Slice 251 of 536; CT image 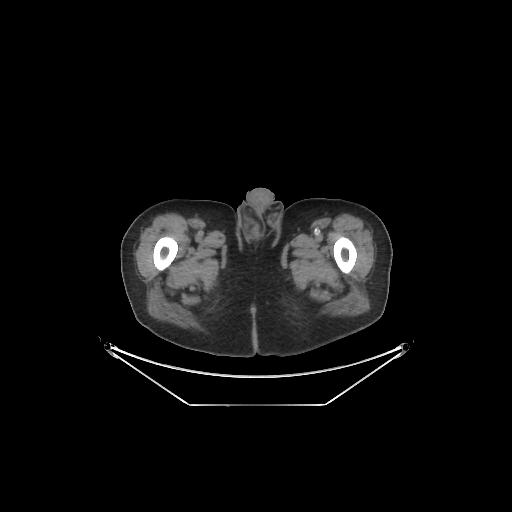
bone:
  - 333,236,356,273
  - 153,236,177,270